FLAIR MRI.
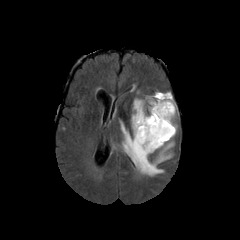
T1-weighted MR.
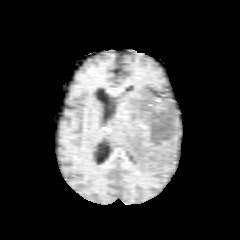
Post-contrast T1-weighted MRI.
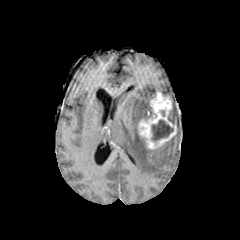
T2-weighted MR.
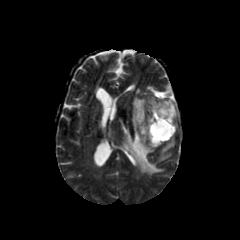
Head
Annotated regions:
* edema: [121,98,174,175]
* non-enhancing tumor core: [152,119,173,141]
* enhancing tumor: [137,92,177,149]